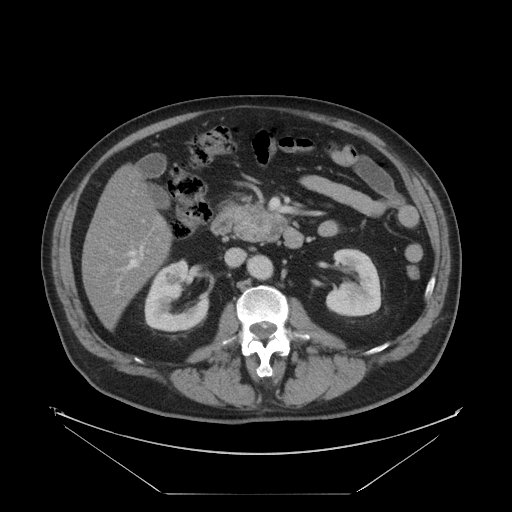

CT scan slice. Abdomen.
{"pancreas": ["[234, 202, 287, 242]"], "pancreatic_tumor": ["[253, 216, 264, 229]"]}